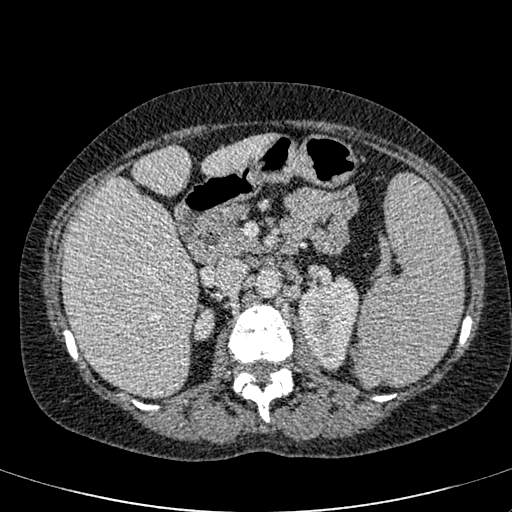 CT scan slice, 512x512
2 kidney regions are located at left=299, top=276, right=357, bottom=368; left=194, top=309, right=213, bottom=339. 3 liver regions are located at left=203, top=135, right=276, bottom=175; left=132, top=146, right=189, bottom=192; left=64, top=178, right=196, bottom=395.